CT scan slice 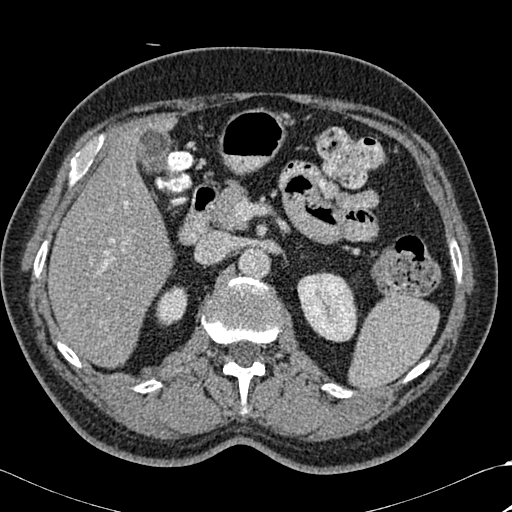
{"bone": ["box(134, 380, 161, 392)", "box(450, 241, 461, 280)", "box(322, 384, 351, 397)", "box(34, 242, 46, 275)", "box(69, 161, 76, 183)", "box(202, 277, 279, 405)", "box(58, 343, 80, 366)", "box(405, 361, 428, 381)"], "kidney": ["box(158, 289, 185, 322)", "box(298, 274, 355, 340)"], "liver": ["box(49, 129, 171, 366)", "box(164, 114, 175, 127)"]}